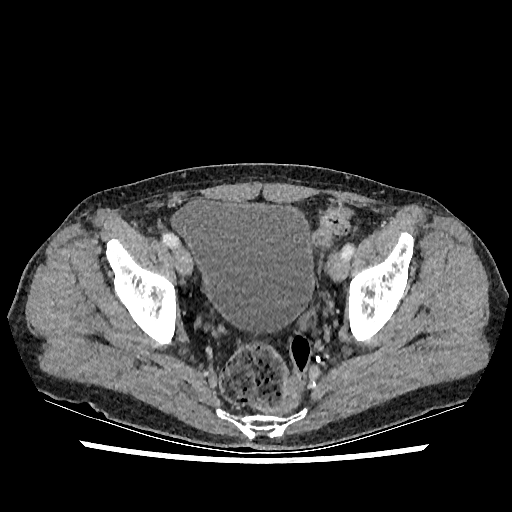 CT. 512x512.

Urinary bladder: 175, 198, 315, 333.